512x512 px | CT slice 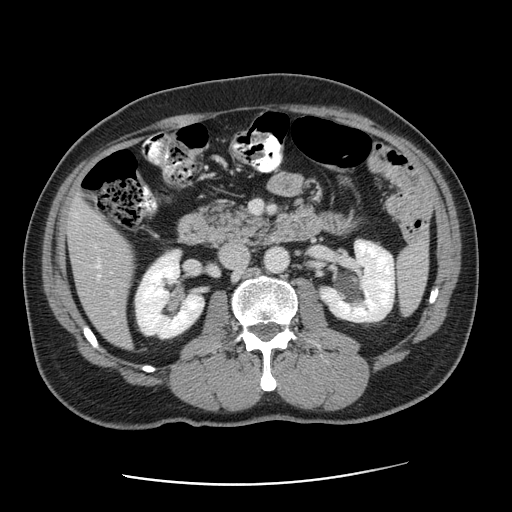 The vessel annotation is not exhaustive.
<segmentation>
  <hepatic_vessel>bbox(98, 275, 100, 278); bbox(95, 259, 100, 267)</hepatic_vessel>
</segmentation>